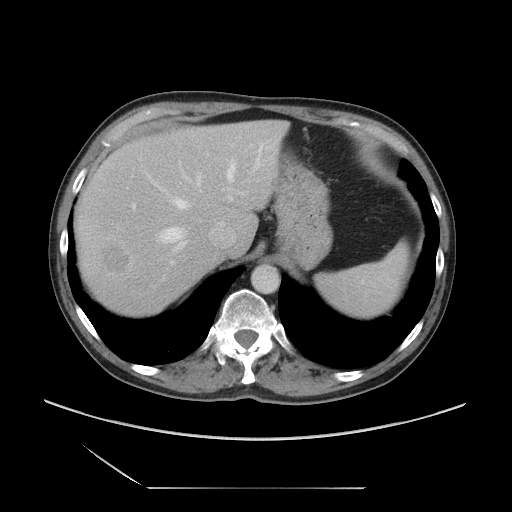 Liver; CT scan slice

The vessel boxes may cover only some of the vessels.
liver_tumor:
  - 99,243,133,278
hepatic_vessel:
  - 152,181,158,187
  - 228,196,231,200
  - 238,192,243,194
  - 231,144,233,145
  - 222,188,230,190
  - 211,225,236,240
  - 174,198,186,209
  - 182,172,187,179
  - 132,204,135,208
  - 197,173,200,185
  - 254,144,262,169
  - 157,227,185,250
  - 172,261,173,263
  - 250,144,252,145
  - 227,162,235,181